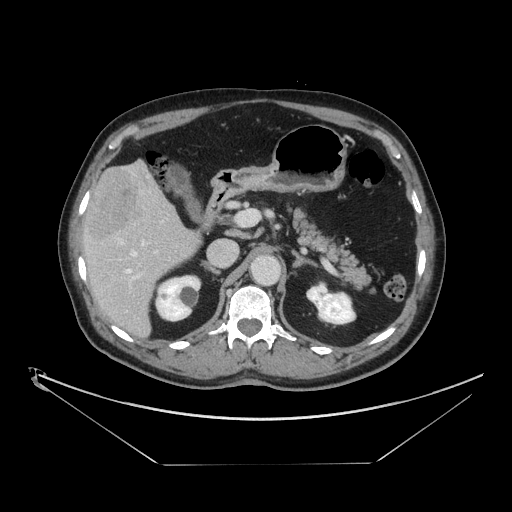 Abdomen, Computed tomography
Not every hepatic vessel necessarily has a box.
The liver tumor is bounded by <box>85,167,146,243</box>. 7 hepatic vessel regions appear at <box>126,269,131,272</box>, <box>131,251,136,255</box>, <box>142,241,144,246</box>, <box>129,282,130,284</box>, <box>132,273,141,278</box>, <box>155,251,157,253</box>, <box>120,240,124,244</box>.